CT image. 512x512 px.
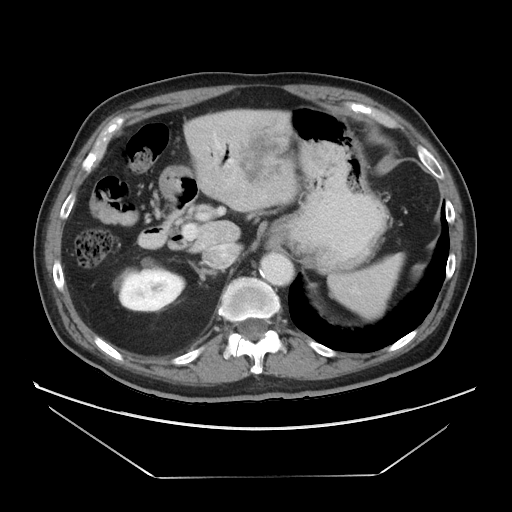

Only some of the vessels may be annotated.
Segmented structures:
- hepatic vessel: [x1=184, y1=232, x2=190, y2=238]
- liver tumor: [x1=239, y1=129, x2=286, y2=181]